Brain
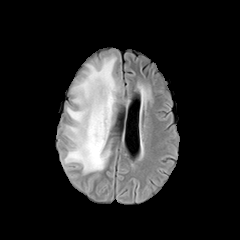
FLAIR MRI.
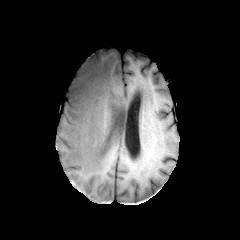
T1-weighted MR of the same slice.
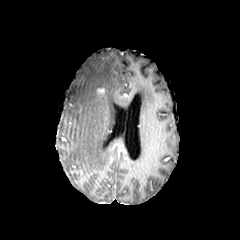
Post-contrast T1-weighted MRI.
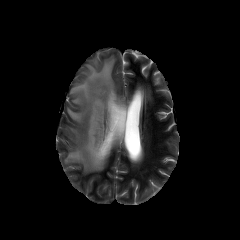
Same slice, T2-weighted MR.
<segmentation>
  <edema>[x1=64, y1=56, x2=117, y2=172]</edema>
  <non-enhancing_tumor_core>[x1=95, y1=86, x2=105, y2=101]</non-enhancing_tumor_core>
</segmentation>